240x240. Slice index 80.
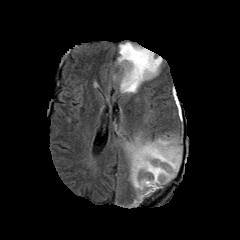
FLAIR MRI.
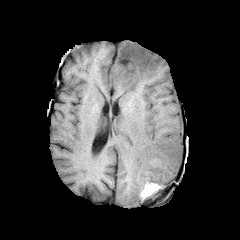
T1-weighted MR image.
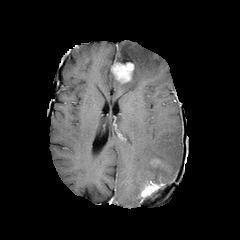
Post-contrast T1-weighted MR.
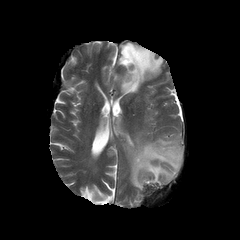
T2-weighted MRI.
Annotated regions:
- edema: (118, 42, 161, 93), (126, 136, 181, 195)
- non-enhancing tumor core: (117, 46, 147, 69)
- enhancing tumor: (140, 181, 162, 196), (112, 62, 134, 83)